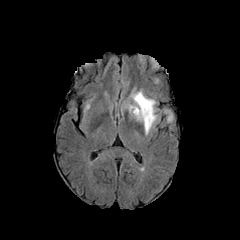
FLAIR MR image.
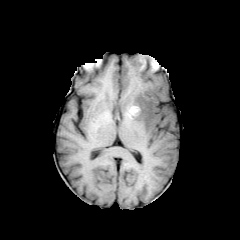
T1-weighted magnetic resonance.
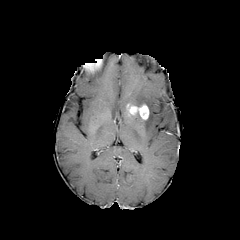
Post-contrast T1-weighted MR image of the same slice.
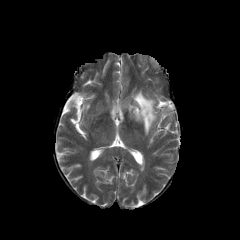
T2-weighted MR.
The enhancing tumor lies within [126,103,149,120]. The edema appears at [131,91,156,134].